240x240 px
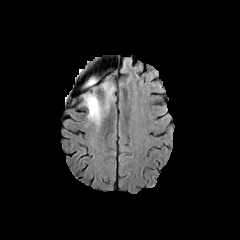
FLAIR MRI.
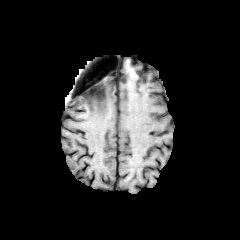
T1-weighted MR image of the same slice.
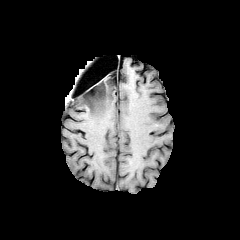
Post-contrast T1-weighted magnetic resonance.
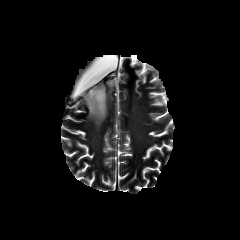
T2-weighted MRI.
Edema: [82, 80, 114, 125], [86, 78, 97, 86].
Non-enhancing tumor core: [88, 84, 107, 111].